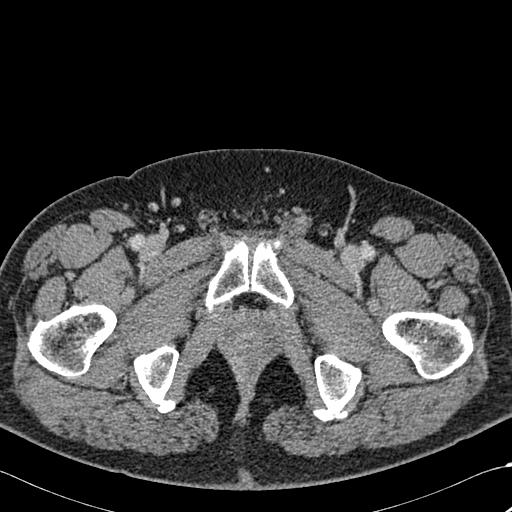

Image size 512x512, Computed tomography
bone:
  - region(315, 354, 361, 420)
  - region(28, 304, 116, 376)
  - region(205, 242, 293, 308)
  - region(134, 345, 178, 412)
  - region(382, 311, 472, 378)